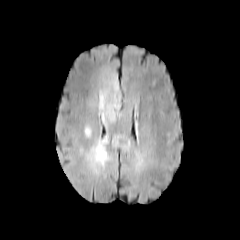
FLAIR magnetic resonance.
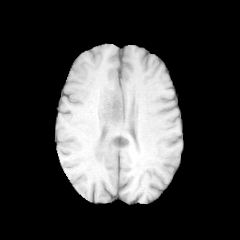
Same slice, T1-weighted MR.
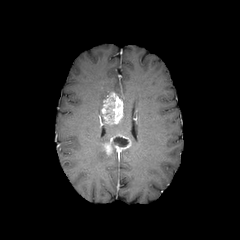
Post-contrast T1-weighted magnetic resonance.
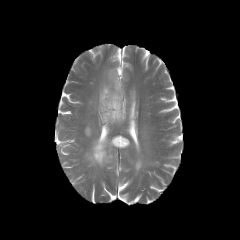
T2-weighted MRI.
Brain. Image size 240x240.
The non-enhancing tumor core is bounded by [x1=114, y1=136, x2=129, y2=146]. 2 enhancing tumor regions appear at [x1=101, y1=90, x2=124, y2=124], [x1=103, y1=133, x2=131, y2=153]. 2 edema regions are located at [x1=99, y1=86, x2=124, y2=126], [x1=86, y1=136, x2=110, y2=170].